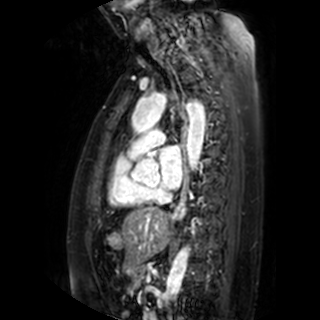

Heart, MR image, Image size 320x320
Segmented structures:
- left atrium: <box>159,145,182,188</box>